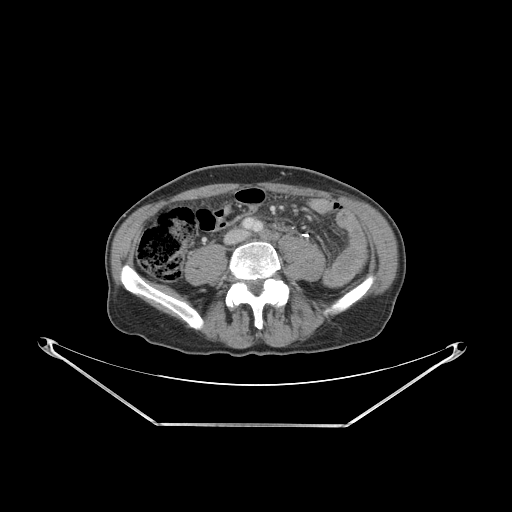

CT slice

3 bone regions are located at [121, 266, 202, 328], [332, 277, 372, 309], [226, 242, 288, 328].